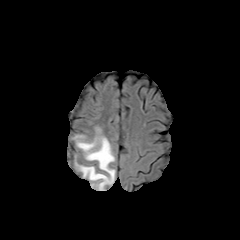
FLAIR magnetic resonance.
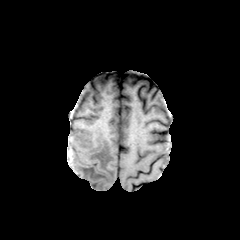
T1-weighted MRI of the same slice.
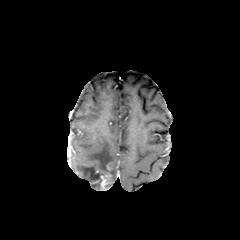
Post-contrast T1-weighted MR.
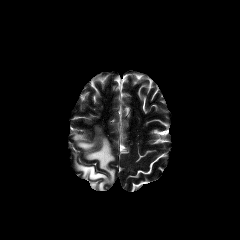
T2-weighted MR.
Brain
enhancing_tumor:
  - bbox=[100, 175, 109, 189]
edema:
  - bbox=[73, 134, 115, 190]